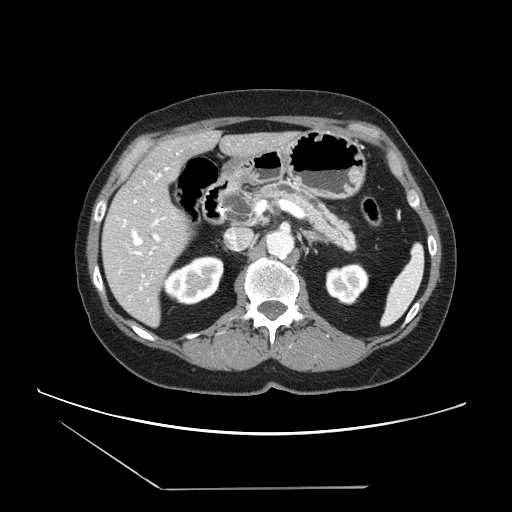 512x512 px, CT
{
  "pancreas": [
    "box(258, 182, 354, 249)"
  ]
}